Computed tomography | Slice index 16 | Liver 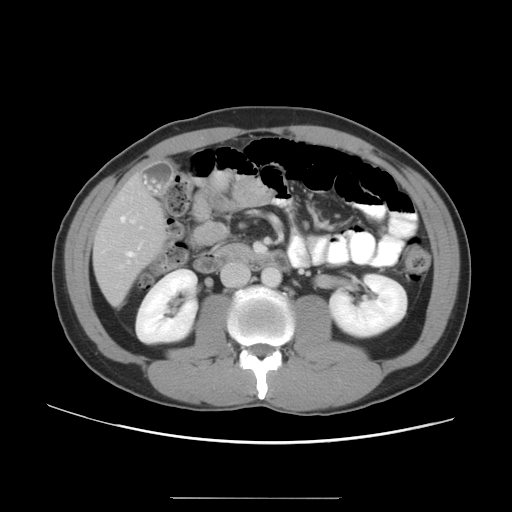
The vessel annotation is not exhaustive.
5 hepatic vessel regions are located at (127,251,135,259), (121,216,135,222), (140,226,142,228), (131,182,132,183), (139,242,142,248).